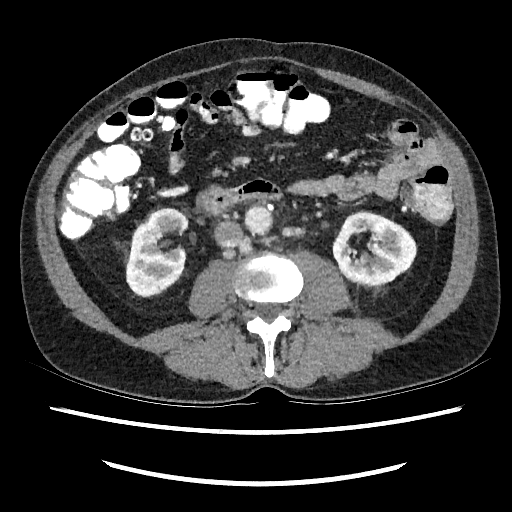
Abdomen, CT image
2 kidney regions are bounded by box(127, 209, 187, 295); box(333, 213, 415, 284).